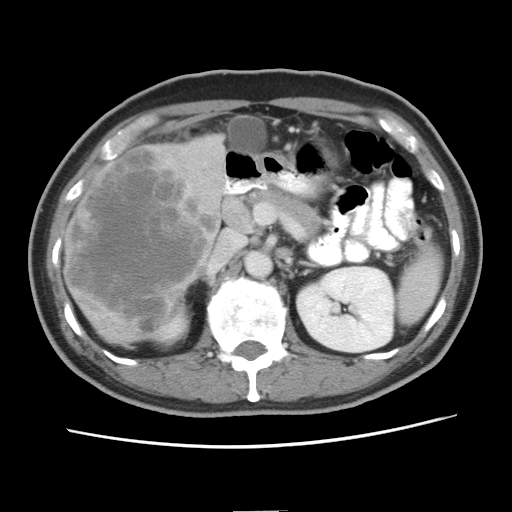 Abdomen | CT image | 512x512 px

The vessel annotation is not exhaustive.
Segmented structures:
• liver tumor: bbox(66, 148, 220, 333)
• hepatic vessel: bbox(224, 182, 226, 191)